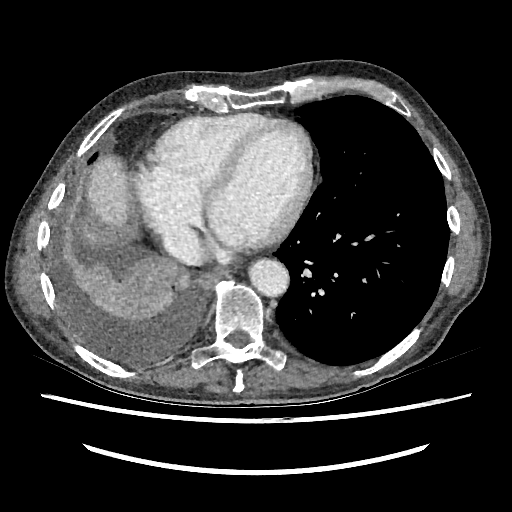

CT image; Image size 512x512
<segmentation>
  <liver>rect(88, 155, 128, 225); rect(82, 227, 98, 240)</liver>
</segmentation>